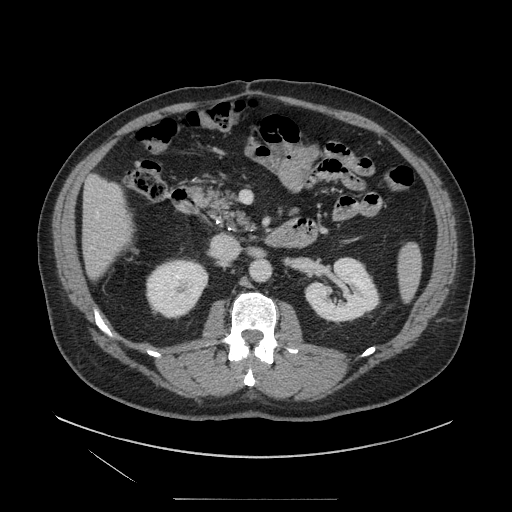
CT.

The pancreas lies within [x1=204, y1=187, x2=252, y2=233].